Slice 81/155 | Image width 240 mm | Brain | 240x240
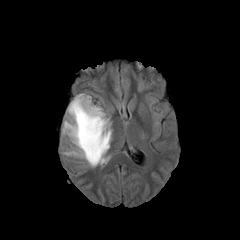
FLAIR MR.
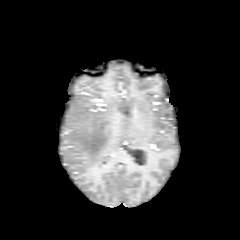
T1-weighted MR image of the same slice.
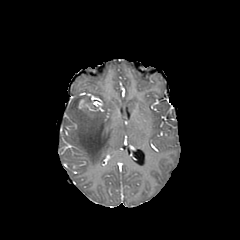
Same slice, post-contrast T1-weighted MR.
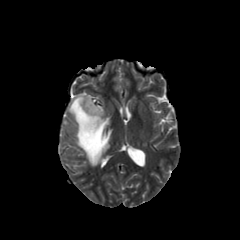
T2-weighted MR image.
- edema: left=63, top=94, right=111, bottom=166